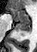

Hippocampus; MRI
Segmented structures:
* anterior hippocampus: bbox=[7, 8, 29, 21]
* posterior hippocampus: bbox=[15, 22, 29, 35]